FLAIR MR image.
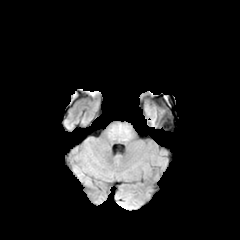
T1-weighted MR image.
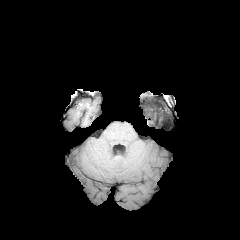
Post-contrast T1-weighted magnetic resonance.
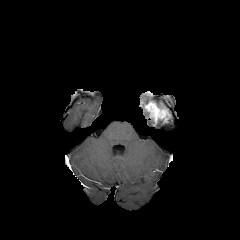
T2-weighted MR.
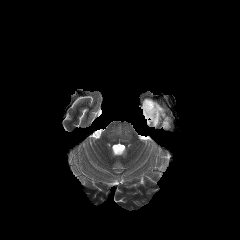
Head
The non-enhancing tumor core lies within x1=154, y1=102, x2=167, y2=115. The enhancing tumor is at x1=143, y1=101, x2=164, y2=121. The edema appears at x1=155, y1=115, x2=169, y2=125.